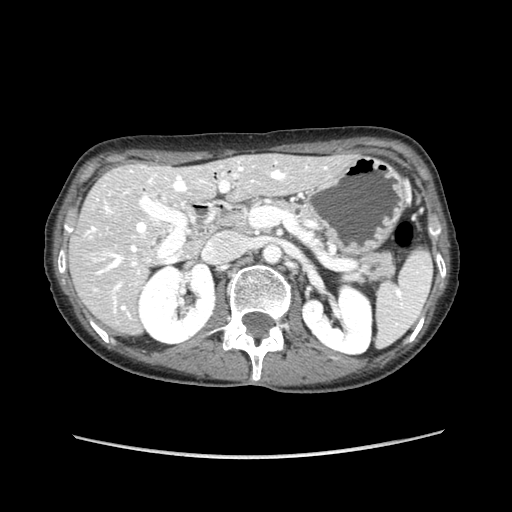

CT image. 2 pancreas regions appear at x1=354, y1=253, x2=393, y2=278; x1=271, y1=200, x2=311, y2=218.